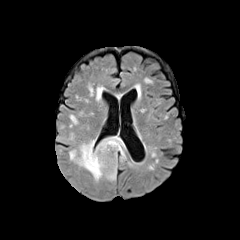
FLAIR magnetic resonance.
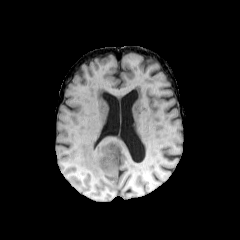
T1-weighted MR image of the same slice.
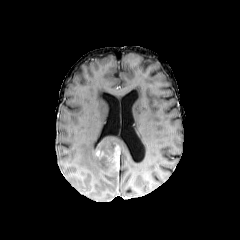
Post-contrast T1-weighted MRI.
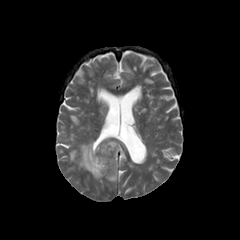
T2-weighted MR image of the same slice.
{
  "edema": [
    "rect(96, 129, 126, 149)",
    "rect(120, 149, 126, 161)",
    "rect(69, 137, 116, 181)"
  ],
  "non-enhancing_tumor_core": [
    "rect(97, 143, 118, 171)"
  ],
  "enhancing_tumor": [
    "rect(100, 145, 120, 175)"
  ]
}